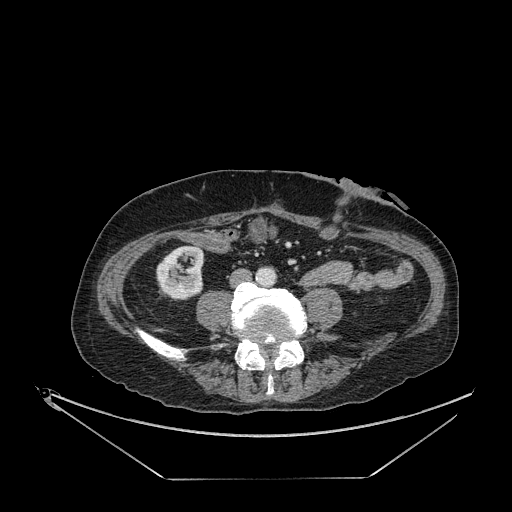
CT slice. Abdomen.

{
  "kidney": [
    "bbox(157, 246, 203, 298)"
  ]
}